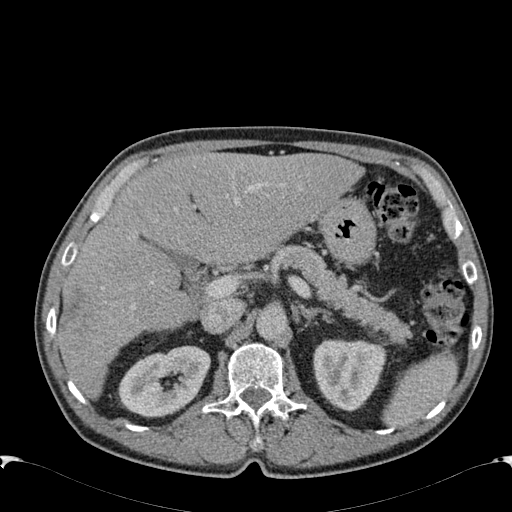

CT image | Liver
- focal liver lesion: <bbox>61, 288, 91, 334</bbox>
- liver: <bbox>60, 152, 363, 398</bbox>
- kidney: <bbox>314, 340, 385, 410</bbox>, <bbox>119, 346, 209, 416</bbox>